Slice index 180; CT 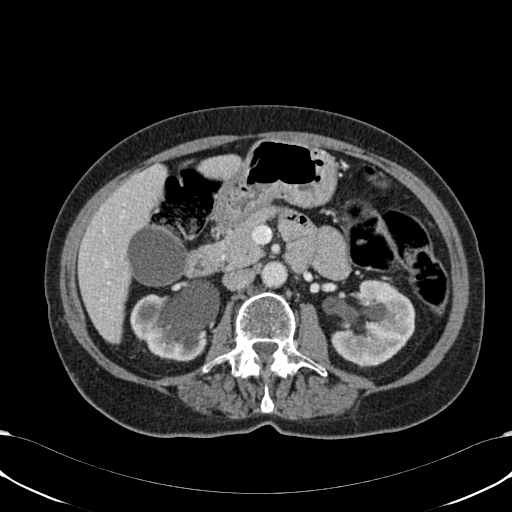 liver: 79, 164, 165, 343; 199, 156, 240, 178 | kidney: 332, 281, 414, 365; 131, 288, 220, 360